FLAIR MRI.
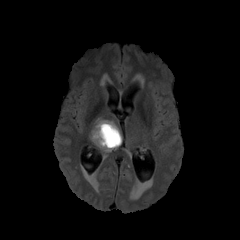
T1-weighted MR image.
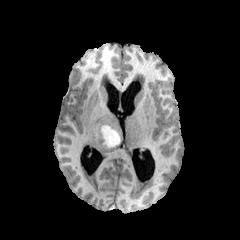
Post-contrast T1-weighted MR.
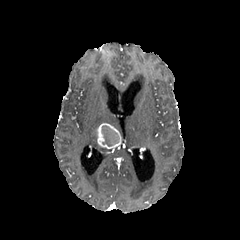
T2-weighted MR image.
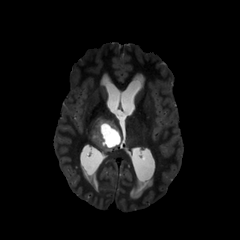
240x240
<segmentation>
  <non-enhancing_tumor_core>[101,125,119,146]</non-enhancing_tumor_core>
  <edema>[89,117,123,145], [99,145,111,153]</edema>
  <enhancing_tumor>[96,122,121,149]</enhancing_tumor>
</segmentation>